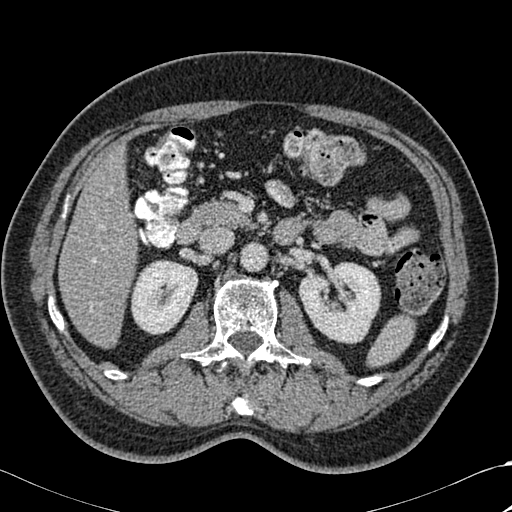
Liver; 512x512 px; CT image
• kidney: 132,261,197,333; 300,263,379,342
• bone: 105,370,125,379; 48,297,63,329; 359,376,378,385; 183,279,309,369; 233,395,252,414; 429,320,446,349
• liver: 59,148,137,344